FLAIR MR.
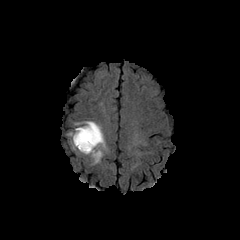
T1-weighted MR.
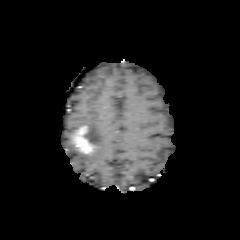
Post-contrast T1-weighted magnetic resonance.
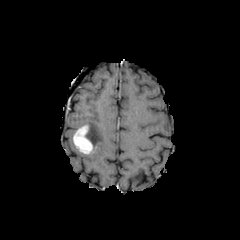
T2-weighted magnetic resonance.
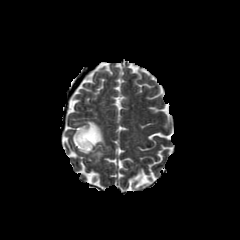
Brain
Edema: bounding box bbox=[84, 121, 105, 150]; bbox=[90, 149, 102, 162].
Non-enhancing tumor core: bounding box bbox=[86, 126, 96, 145].
Enhancing tumor: bounding box bbox=[73, 125, 94, 154].